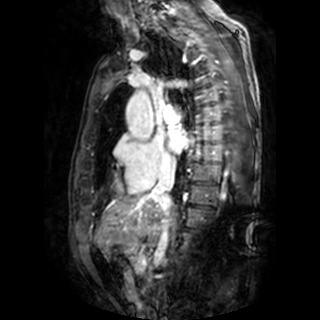

MR image, Heart
The left atrium lies within [168,129,190,153].